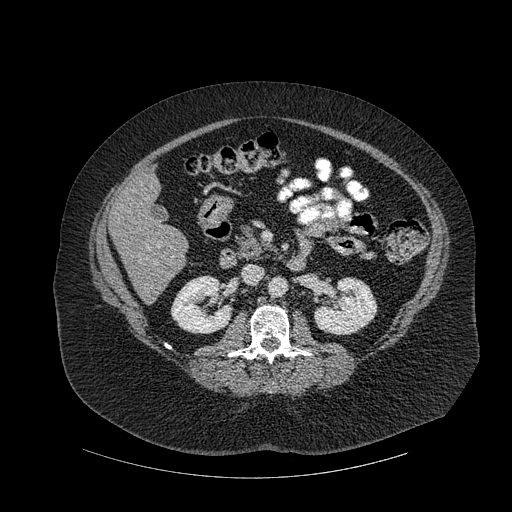
Computed tomography. Abdomen.

{"kidney": ["l=171, t=276, r=231, b=333", "l=315, t=278, r=376, b=334"], "bone": ["l=356, t=189, r=367, b=199", "l=228, t=306, r=311, b=363"], "liver": ["l=109, t=173, r=188, b=299"]}